240x240 px; Head
FLAIR magnetic resonance.
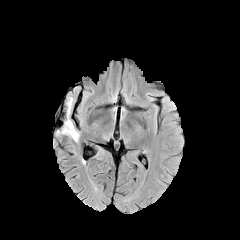
T1-weighted MR image.
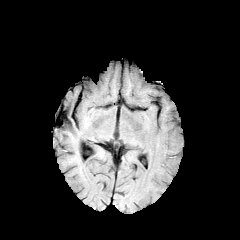
Post-contrast T1-weighted magnetic resonance.
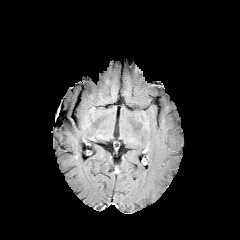
T2-weighted MRI.
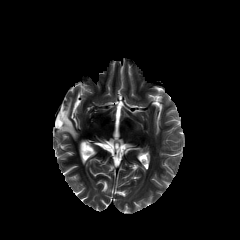
2 edema regions are located at l=61, t=120, r=78, b=139; l=65, t=97, r=72, b=119.